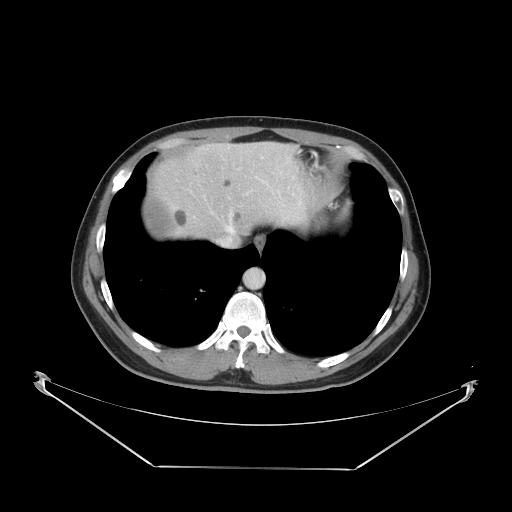
Abdomen | 512x512 | Computed tomography
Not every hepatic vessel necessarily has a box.
Segmented structures:
* liver tumor: (147,196,172,234)
* hepatic vessel: (225,210,233,232)